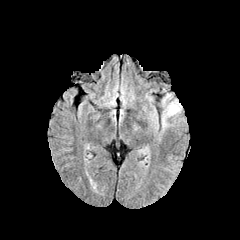
FLAIR MR.
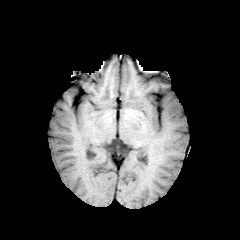
T1-weighted MR of the same slice.
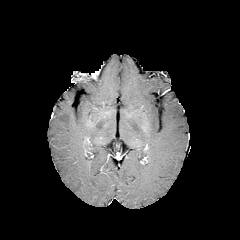
Post-contrast T1-weighted MR of the same slice.
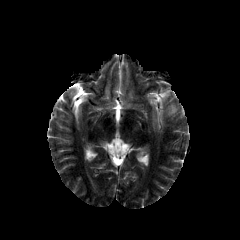
T2-weighted MR image.
Image size 240x240
Annotated regions:
* edema: (left=161, top=93, right=182, bottom=132), (left=147, top=97, right=158, bottom=132)